Slice 479/771, CT image 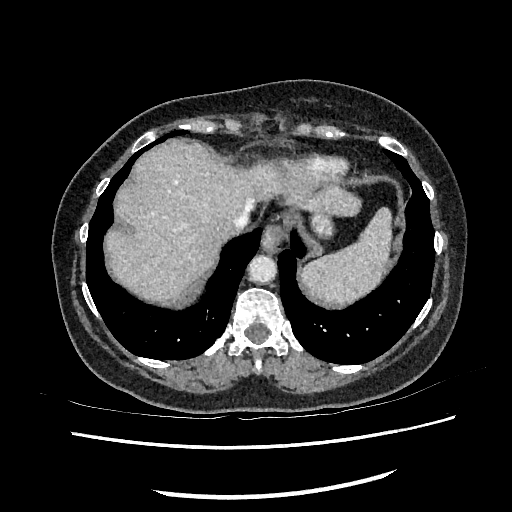

The liver lies within bbox(106, 141, 359, 299).